FLAIR MRI.
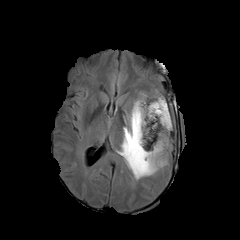
T1-weighted MR image.
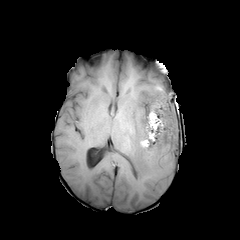
Post-contrast T1-weighted MR.
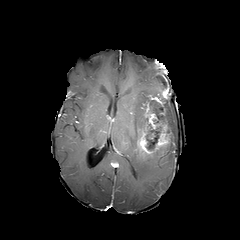
T2-weighted magnetic resonance.
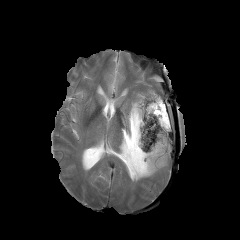
Brain
Segmented structures:
* enhancing tumor: region(156, 135, 167, 148); region(137, 131, 143, 153)
* edema: region(111, 91, 173, 181); region(108, 71, 119, 90)
* non-enhancing tumor core: region(133, 126, 139, 146); region(139, 104, 169, 155)